FLAIR MR.
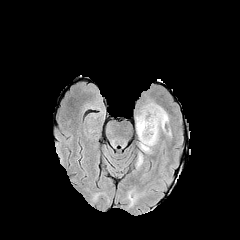
T1-weighted magnetic resonance.
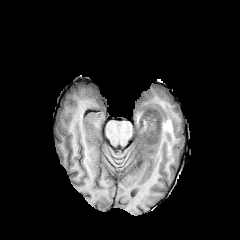
Post-contrast T1-weighted magnetic resonance.
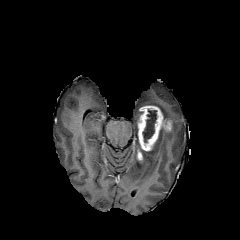
T2-weighted MR.
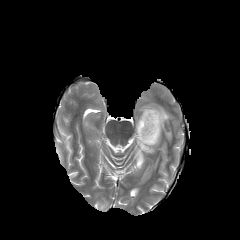
2 edema regions are bounded by (147, 103, 168, 120), (136, 154, 144, 169). 2 non-enhancing tumor core regions are located at (161, 117, 173, 128), (142, 108, 157, 143). The enhancing tumor is bounded by (138, 106, 162, 150).